Slice 26/92; Abdomen; CT 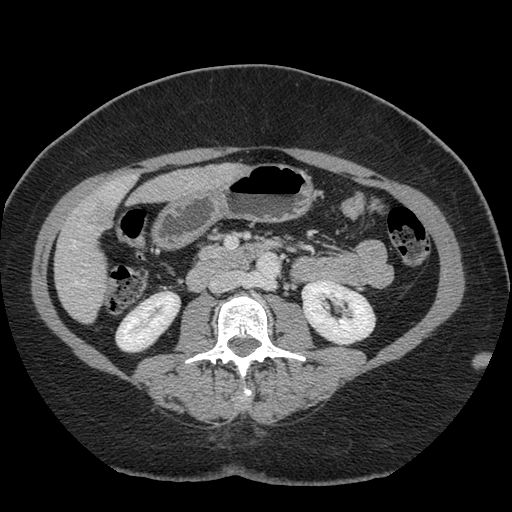
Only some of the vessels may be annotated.
Findings:
* hepatic vessel: <box>73,246,75,248</box>, <box>75,282,81,284</box>
* liver tumor: <box>89,202,113,223</box>